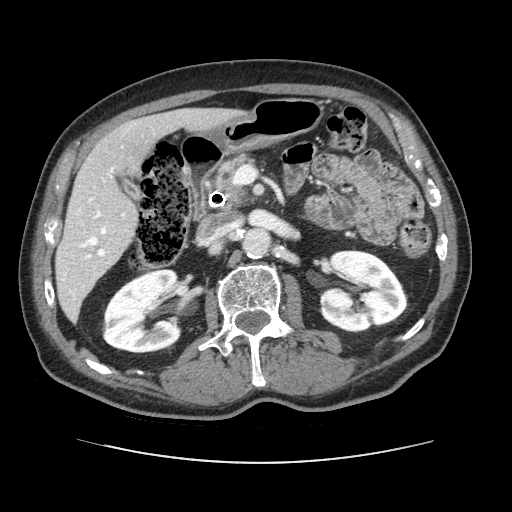
CT.
pancreas: box=[217, 156, 251, 190] | pancreatic tumor: box=[226, 183, 237, 193]